512x512, Lung, CT slice 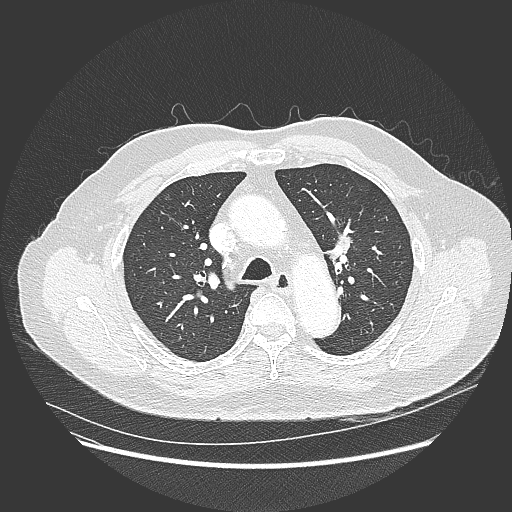

The lung tumor is bounded by (left=323, top=234, right=352, bottom=275).